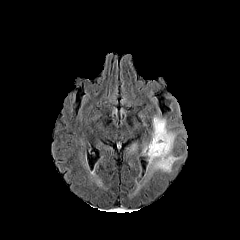
FLAIR MR.
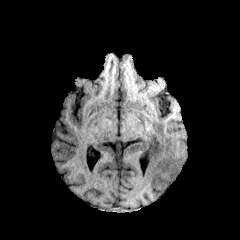
T1-weighted MR image.
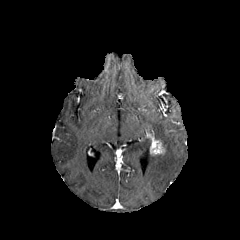
Same slice, post-contrast T1-weighted MRI.
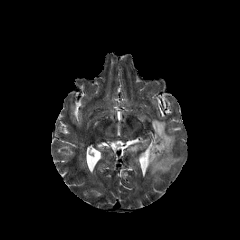
T2-weighted magnetic resonance.
240x240 | Brain
The enhancing tumor is bounded by (left=149, top=141, right=166, bottom=156). The edema is at (left=141, top=115, right=180, bottom=174).